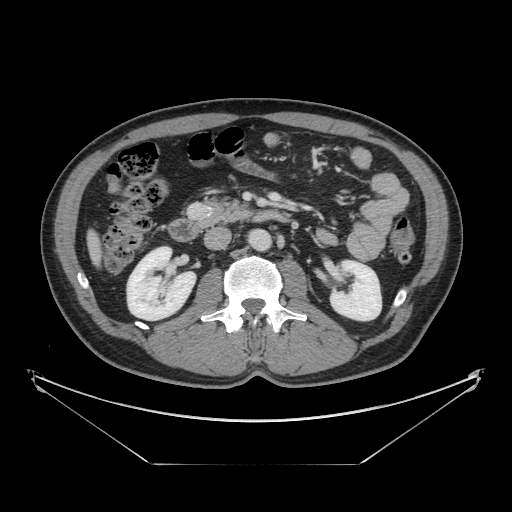
Computed tomography

The pancreatic tumor appears at left=186, top=202, right=213, bottom=220. The pancreas appears at left=191, top=196, right=254, bottom=227.